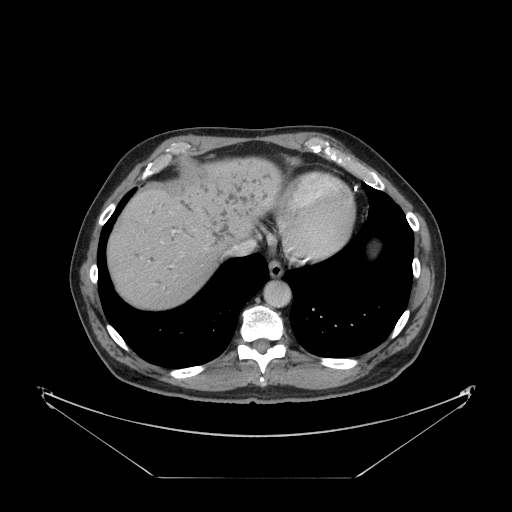

512x512 px. CT scan slice. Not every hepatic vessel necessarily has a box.
hepatic vessel: x1=228, y1=240, x2=254, y2=253; x1=172, y1=231, x2=175, y2=233